Field of view 500x500 mm, Liver, CT scan slice, Slice 28 of 49

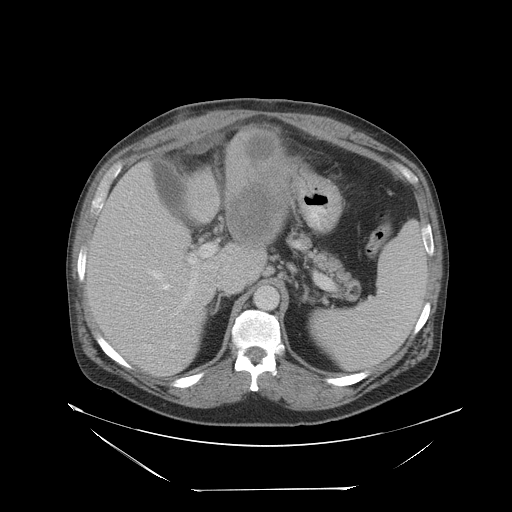
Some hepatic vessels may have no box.
7 hepatic vessel regions are bounded by [x1=160, y1=282, x2=170, y2=289], [x1=148, y1=269, x2=162, y2=281], [x1=171, y1=344, x2=174, y2=347], [x1=189, y1=254, x2=195, y2=264], [x1=201, y1=244, x2=215, y2=256], [x1=130, y1=192, x2=131, y2=193], [x1=179, y1=271, x2=197, y2=307]. The liver tumor is at [x1=228, y1=129, x2=283, y2=242].